Image size 512x512; Abdomen; Image width 360 mm; CT image
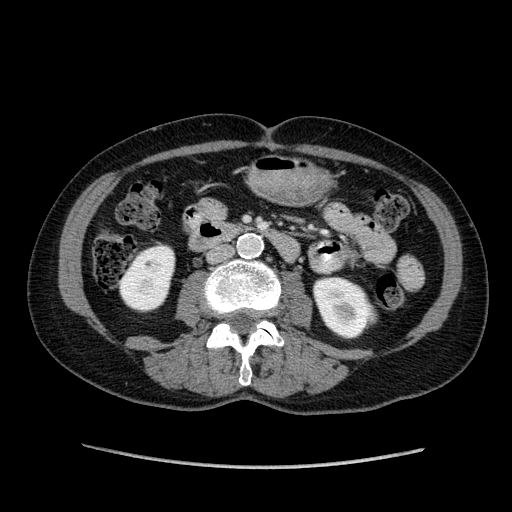
kidney: bbox=[120, 247, 173, 309]; bbox=[314, 278, 370, 336]